Slice 67 of 155. Head. 240x240.
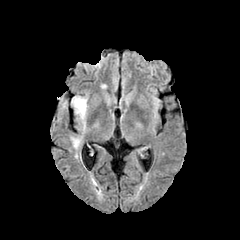
FLAIR MR.
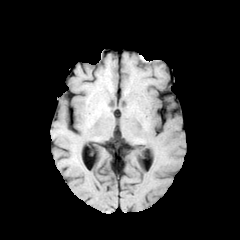
T1-weighted MR image of the same slice.
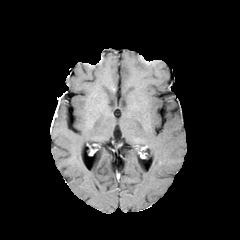
Same slice, post-contrast T1-weighted MR.
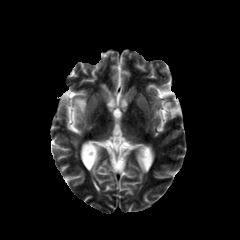
T2-weighted MR.
edema:
  - x1=70, y1=94, x2=88, y2=147